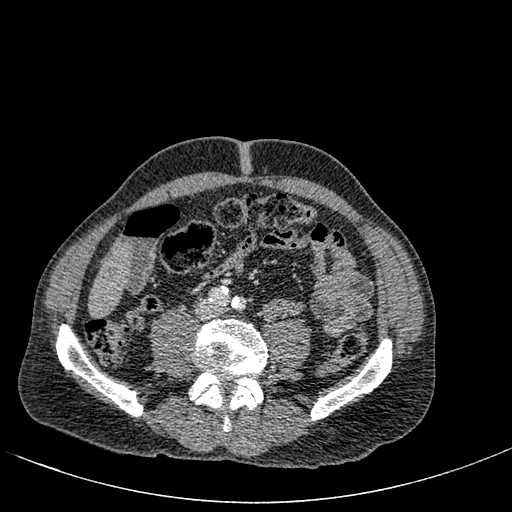
CT scan slice.
Liver: left=90, top=244, right=131, bottom=315.